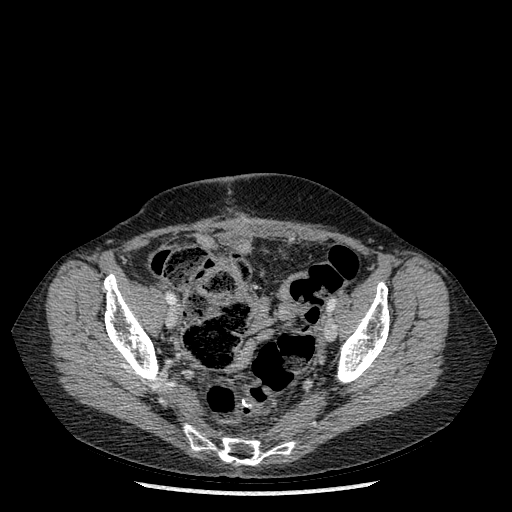
Computed tomography.

{
  "bone": [
    "bbox(337, 281, 389, 382)",
    "bbox(104, 274, 161, 390)",
    "bbox(184, 423, 295, 465)"
  ]
}